CT slice, Field of view 382x382 mm
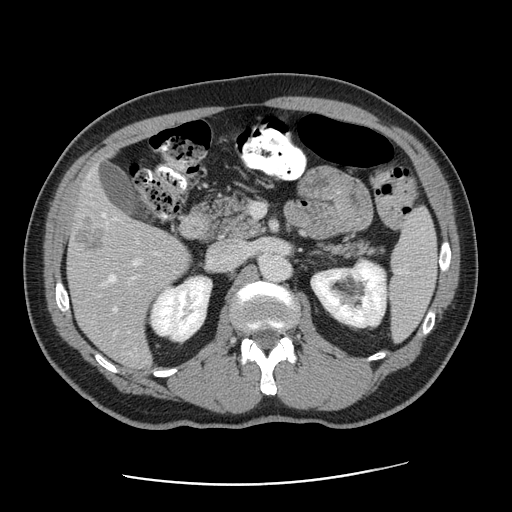

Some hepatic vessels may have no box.
The liver tumor is bounded by bbox(71, 212, 106, 256). 5 hepatic vessel regions appear at bbox(133, 260, 139, 264); bbox(115, 308, 116, 310); bbox(105, 274, 115, 283); bbox(129, 277, 136, 280); bbox(103, 213, 105, 215).